FLAIR magnetic resonance.
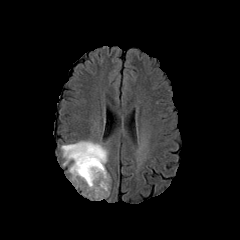
T1-weighted MRI.
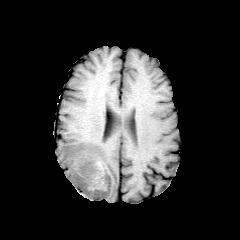
Post-contrast T1-weighted MR image.
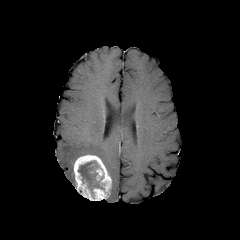
T2-weighted MRI.
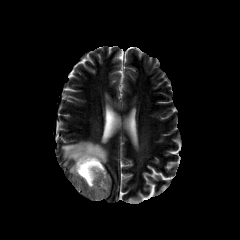
240x240; Brain
The edema lies within (61,140,108,180). The enhancing tumor is located at (72,155,111,200). The non-enhancing tumor core is located at (78,160,100,185).